FLAIR MR image.
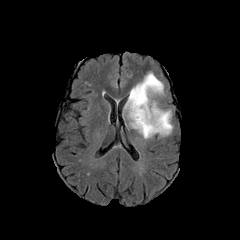
T1-weighted MR image.
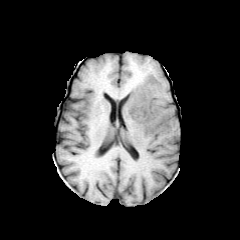
Post-contrast T1-weighted MRI.
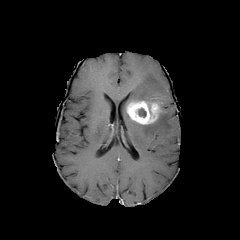
T2-weighted magnetic resonance.
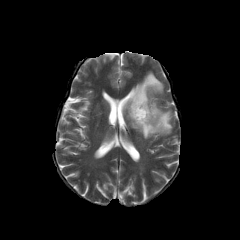
The enhancing tumor is at 125 99 161 124. 2 edema regions are located at 128 72 163 101, 130 110 173 139. The non-enhancing tumor core is at 138 109 146 117.